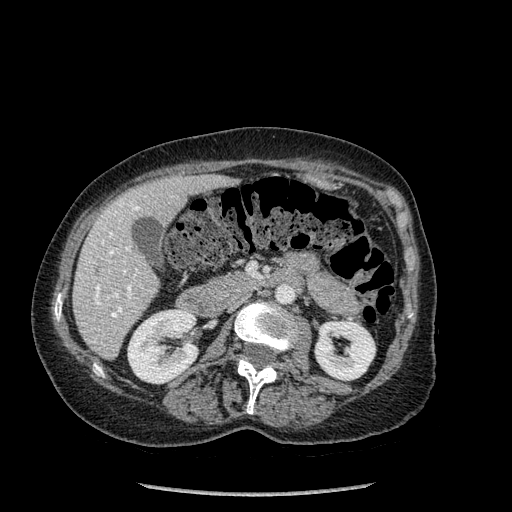

Liver; CT
kidney: bbox(315, 322, 375, 380); bbox(128, 310, 197, 383) | bone: bbox(234, 302, 297, 352); bbox(93, 363, 104, 376); bbox(237, 358, 277, 414); bbox(54, 294, 62, 321) | liver: bbox(72, 175, 239, 360)